Head
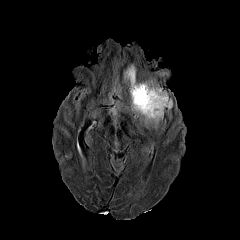
FLAIR MR image.
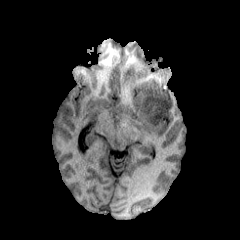
T1-weighted magnetic resonance of the same slice.
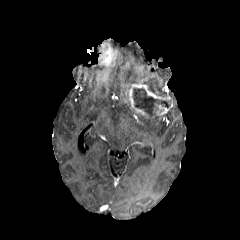
Post-contrast T1-weighted MRI.
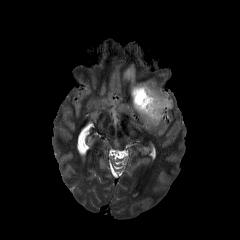
T2-weighted MR image.
{"non-enhancing_tumor_core": ["rect(132, 88, 170, 116)", "rect(147, 88, 167, 98)"], "edema": ["rect(142, 79, 168, 96)", "rect(123, 62, 137, 91)", "rect(139, 114, 162, 129)"], "enhancing_tumor": ["rect(128, 82, 172, 117)"]}